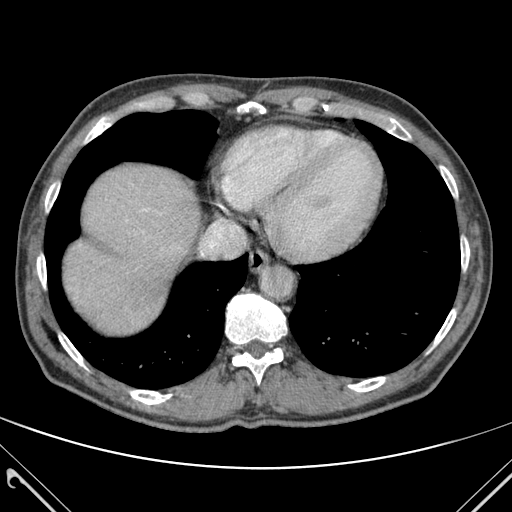
Computed tomography, Liver

Liver: bounding box bbox=[63, 165, 200, 334].
Bone: bounding box bbox=[380, 117, 410, 139]; bbox=[461, 238, 469, 269]; bbox=[440, 166, 457, 196]; bbox=[232, 348, 282, 383]; bbox=[130, 390, 171, 404]; bbox=[226, 294, 286, 343]; bbox=[37, 254, 46, 288]; bbox=[45, 182, 59, 211]; bbox=[431, 309, 455, 349]; bbox=[238, 102, 265, 113]; bbox=[86, 118, 110, 140]; bbox=[59, 333, 86, 368]; bbox=[348, 377, 385, 391].
Lung: bounding box bbox=[44, 110, 247, 388]; bbox=[289, 120, 460, 376].